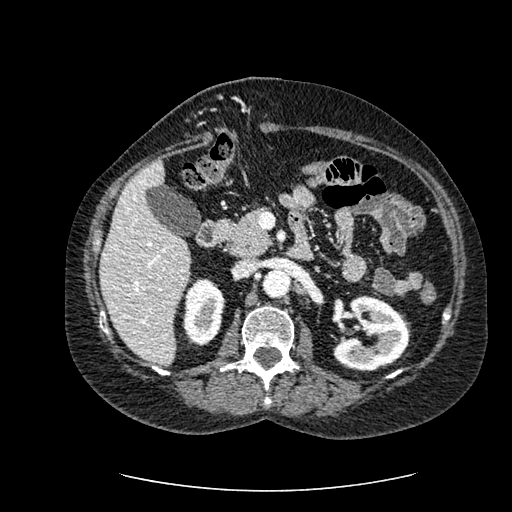 CT slice
{"kidney": ["(x1=184, y1=280, x2=223, y2=344)", "(x1=333, y1=296, x2=408, y2=369)"], "liver": ["(x1=99, y1=158, x2=188, y2=363)"]}